CT image. 512x512 px. 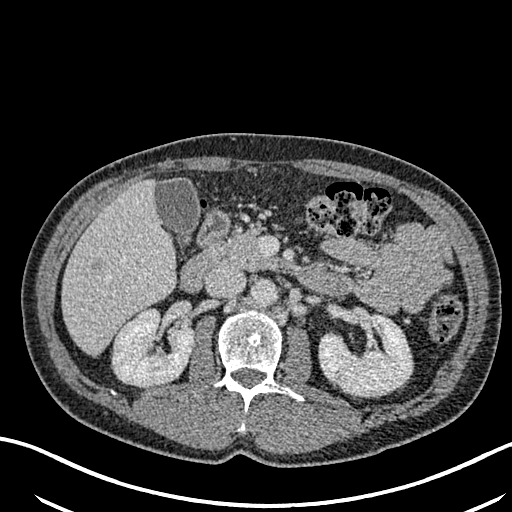
Segmented structures:
* kidney: <box>319,310,411,395</box>, <box>113,310,193,385</box>
* liver lesion: <box>90,258,103,274</box>
* liver: <box>64,179,176,354</box>